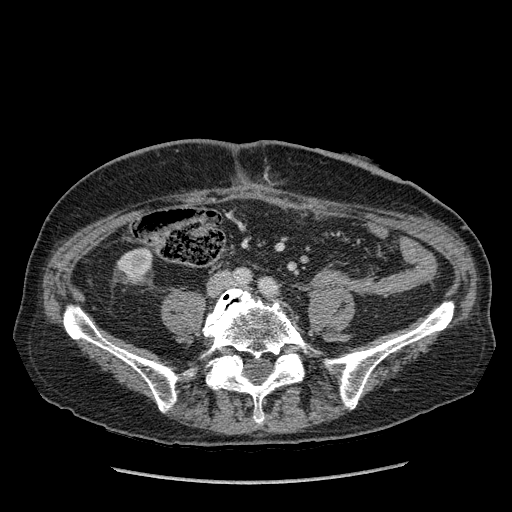
CT image | 512x512 px
The kidney lies within 118,249,151,280.